Slice index 43, CT slice
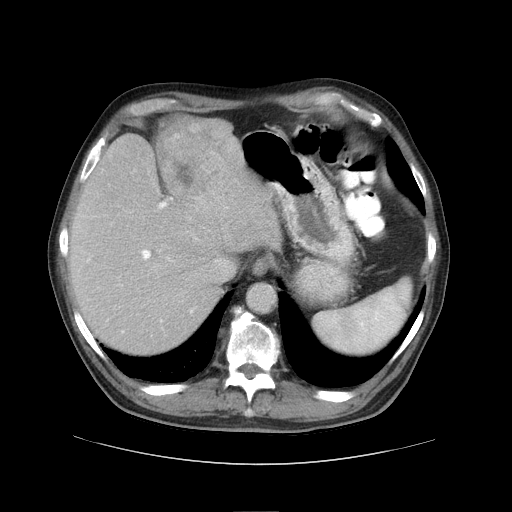

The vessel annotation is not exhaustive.
Hepatic vessel: bounding box (left=141, top=249, right=150, bottom=259), (left=156, top=202, right=167, bottom=210).
Liver tumor: bounding box (left=156, top=120, right=243, bottom=196).